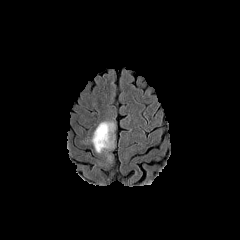
FLAIR MR image.
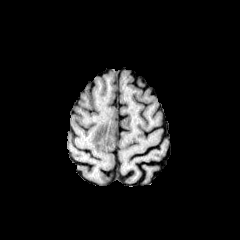
T1-weighted magnetic resonance of the same slice.
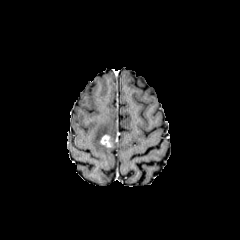
Post-contrast T1-weighted MR of the same slice.
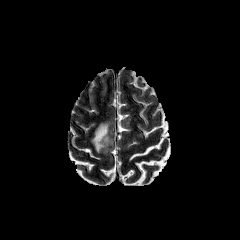
T2-weighted MR image.
Image size 240x240
<segmentation>
  <enhancing_tumor>box=[101, 134, 113, 148]</enhancing_tumor>
  <edema>box=[93, 122, 108, 152]</edema>
</segmentation>